Slice index 84. Head. Image width 240 mm.
FLAIR MRI.
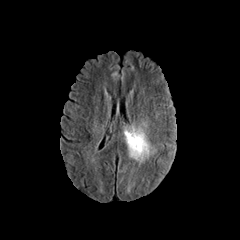
T1-weighted MR.
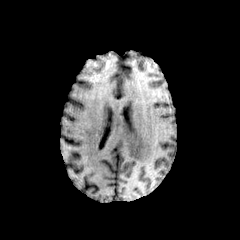
Post-contrast T1-weighted MR.
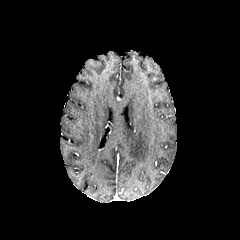
T2-weighted MRI.
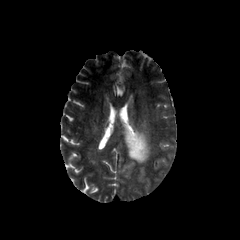
The edema lies within l=124, t=121, r=156, b=167.